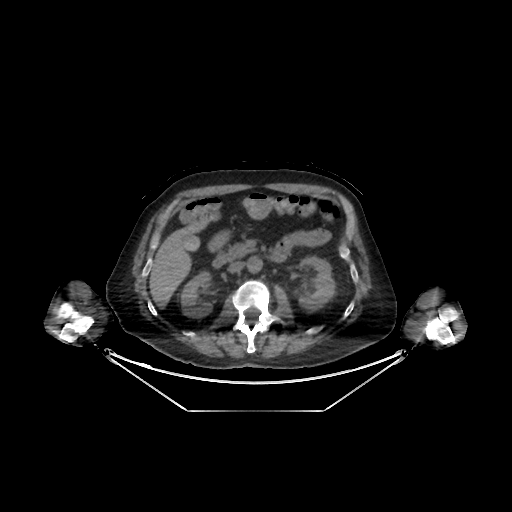

512x512 px; Computed tomography

kidney:
  - (179,268,215,318)
  - (295,254,335,312)
liver:
  - (150,211,216,305)